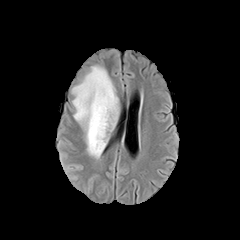
FLAIR MR.
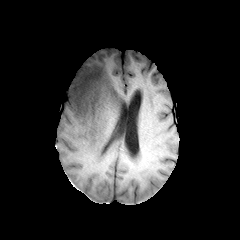
T1-weighted MR image.
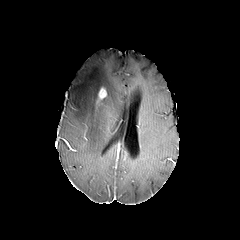
Post-contrast T1-weighted MR.
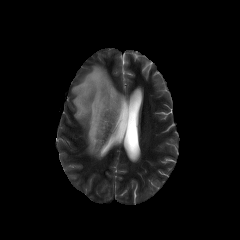
T2-weighted MR image of the same slice.
The enhancing tumor lies within [99, 88, 106, 99]. 2 non-enhancing tumor core regions appear at [93, 73, 101, 85], [95, 86, 103, 103]. The edema is at [71, 65, 119, 158].